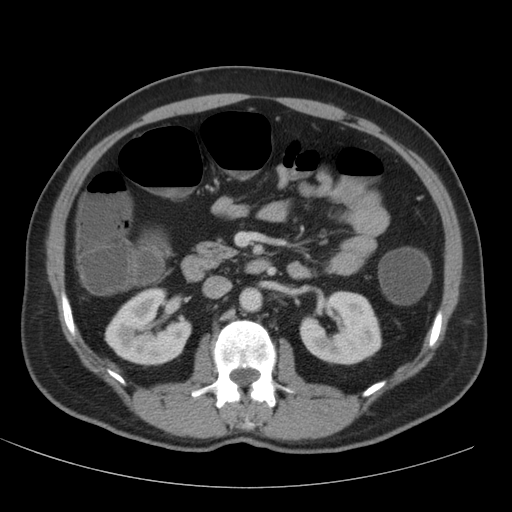 CT, Image size 512x512, Abdomen
Kidney at bbox(300, 291, 380, 364); bbox(105, 288, 190, 364).